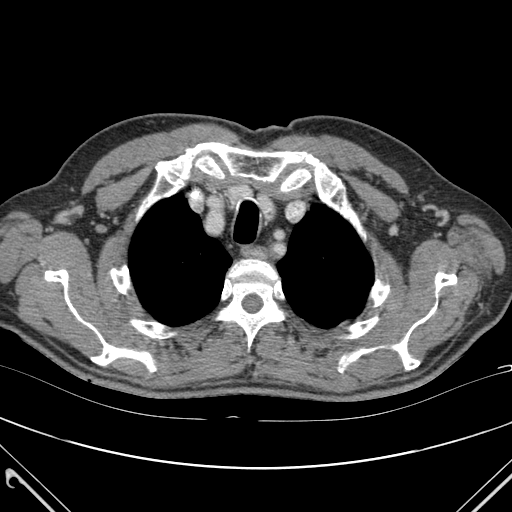
Image size 512x512, CT slice
bone: 131:320:166:338, 110:266:129:293, 339:348:373:372, 371:280:389:306, 393:305:436:369, 139:142:362:234, 348:317:377:337, 435:272:456:296, 217:260:283:346, 45:269:155:371 | lung: 129:194:231:325, 277:204:373:328